FLAIR magnetic resonance.
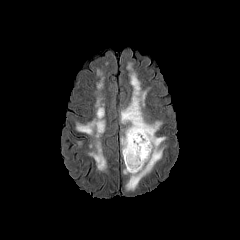
T1-weighted magnetic resonance.
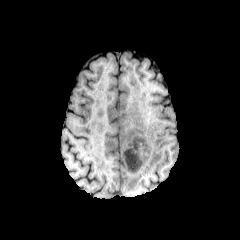
Post-contrast T1-weighted magnetic resonance.
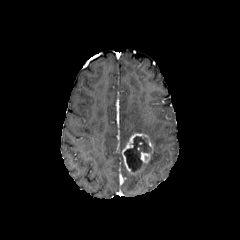
T2-weighted magnetic resonance.
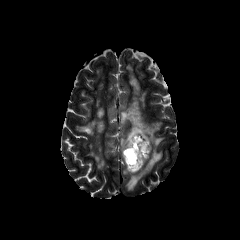
Head
<segmentation>
  <enhancing_tumor>(x1=122, y1=133, x2=153, y2=173)</enhancing_tumor>
  <non-enhancing_tumor_core>(x1=124, y1=136, x2=151, y2=172)</non-enhancing_tumor_core>
  <edema>(x1=76, y1=101, x2=105, y2=170), (x1=120, y1=72, x2=164, y2=190)</edema>
</segmentation>